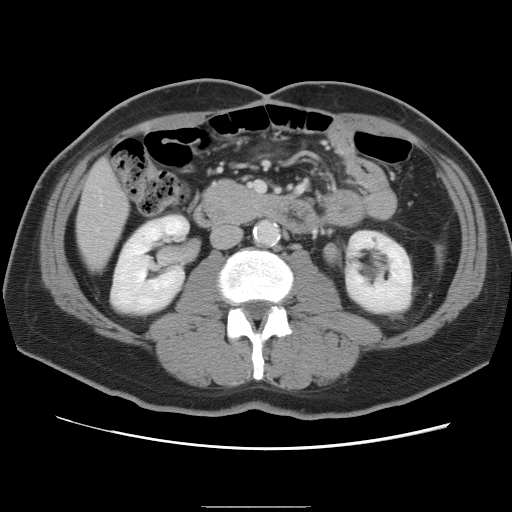
CT slice
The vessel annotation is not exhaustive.
3 hepatic vessel regions are located at box=[100, 196, 101, 199]; box=[99, 202, 101, 205]; box=[96, 228, 97, 229].